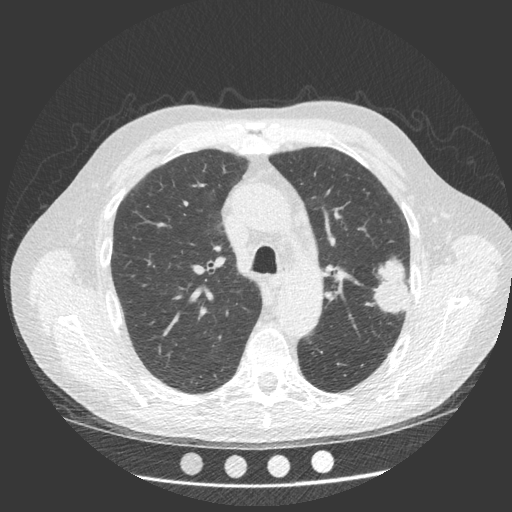 CT scan slice. Image size 512x512. Chest.
The lung tumor is located at {"x1": 363, "y1": 256, "x2": 409, "y2": 314}.